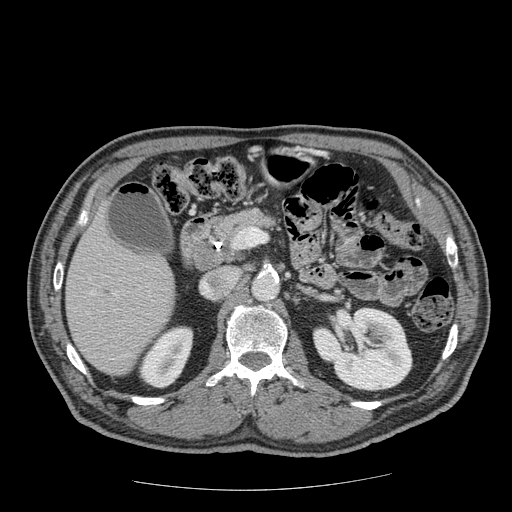 CT image

- pancreas: rect(192, 207, 283, 272)